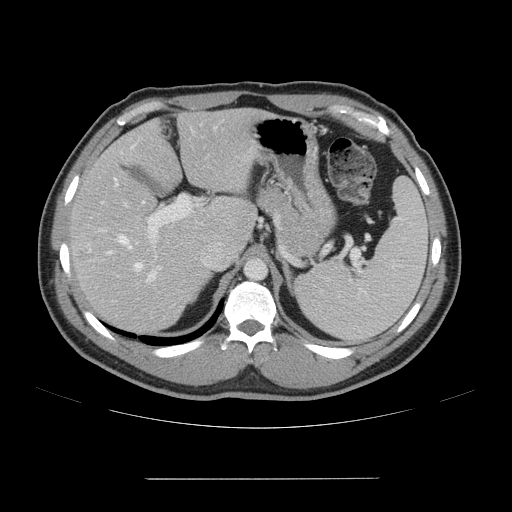
CT scan slice
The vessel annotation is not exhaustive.
Annotated regions:
• hepatic vessel: 146,270,155,281; 99,229,103,230; 131,144,135,148; 118,235,131,248; 114,178,117,185; 214,126,215,128; 124,202,126,205; 107,251,111,253; 148,195,199,242; 134,263,141,270; 156,266,161,269